Slice 49 of 155
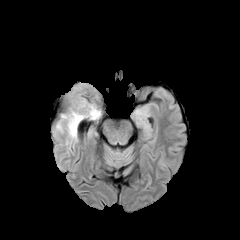
FLAIR magnetic resonance.
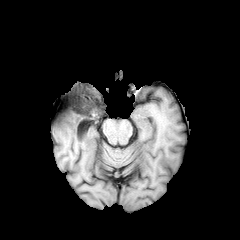
T1-weighted MR of the same slice.
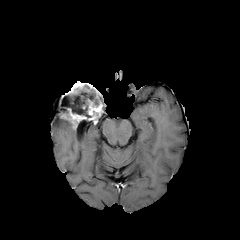
Same slice, post-contrast T1-weighted MRI.
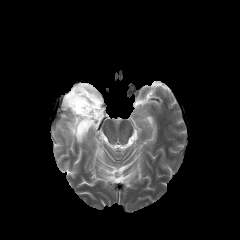
Same slice, T2-weighted MR image.
Edema — 52 118 91 144.
Enhancing tumor — 62 83 101 129.
Non-enhancing tumor core — 64 92 95 117.